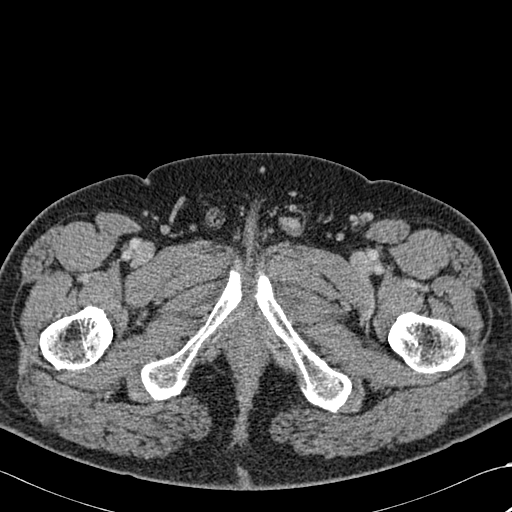

CT image

- bone: l=388, t=312, r=465, b=373; l=141, t=270, r=241, b=399; l=40, t=306, r=112, b=370; l=255, t=274, r=351, b=411